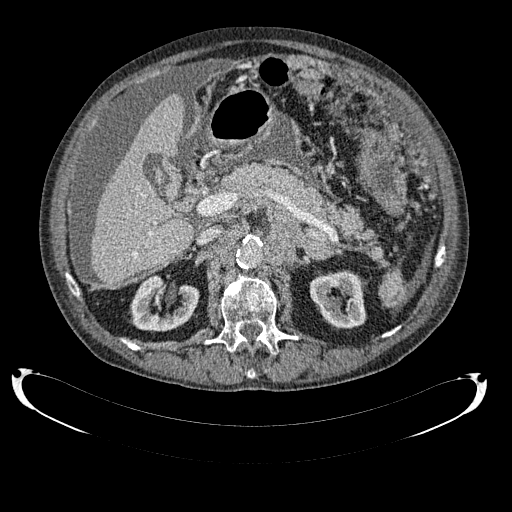
Computed tomography | 512x512 px
{
  "kidney": [
    "310, 271, 365, 327",
    "131, 276, 198, 330"
  ],
  "liver": [
    "90, 94, 193, 284"
  ]
}